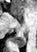

MR | Hippocampus
The posterior hippocampus lies within <bbox>12, 37, 25, 46</bbox>.